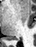

36x47 px, Magnetic resonance
{"posterior_hippocampus": ["10:37:18:39"]}